FLAIR MR image.
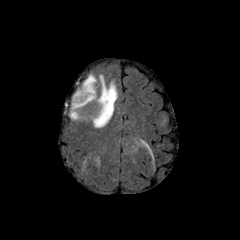
T1-weighted MRI.
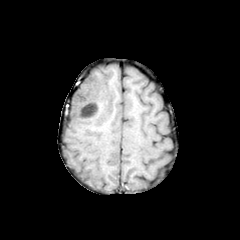
Post-contrast T1-weighted MR.
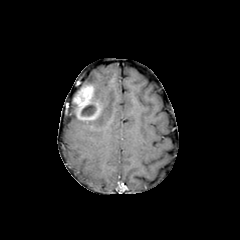
T2-weighted magnetic resonance.
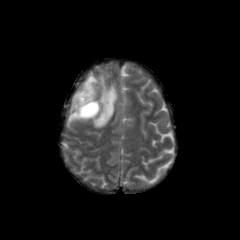
Brain
edema: <box>79,74,117,128</box>, <box>70,103,79,121</box> | enhancing tumor: <box>73,84,100,119</box> | non-enhancing tumor core: <box>80,102,97,116</box>